Slice 31 of 52. Image size 512x512. CT image.

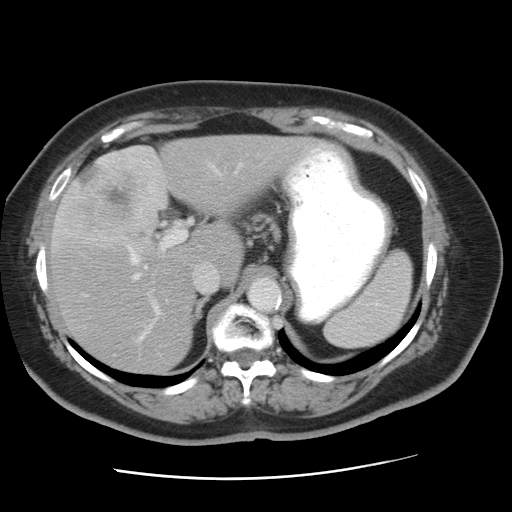
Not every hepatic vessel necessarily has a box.
12 hepatic vessel regions are located at [129, 248, 139, 263], [147, 293, 149, 294], [152, 300, 159, 313], [160, 225, 186, 249], [137, 328, 149, 340], [133, 273, 138, 278], [238, 165, 239, 167], [147, 185, 152, 190], [151, 196, 156, 199], [210, 164, 219, 174], [194, 264, 218, 292], [144, 265, 146, 267]. The liver tumor is bounded by [60, 153, 145, 243].